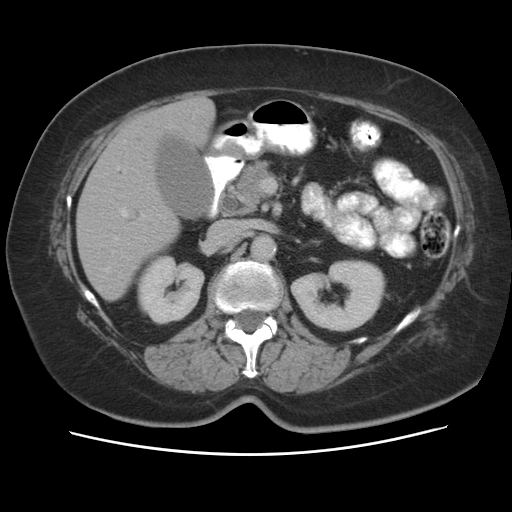

Computed tomography; Image size 512x512
pancreas:
  - x1=238 y1=160 x2=270 y2=200